Slice 55/155, Brain, 240x240
FLAIR MR image.
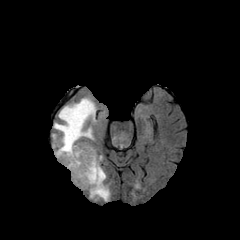
T1-weighted magnetic resonance.
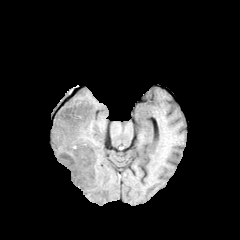
Post-contrast T1-weighted magnetic resonance.
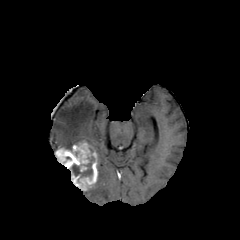
T2-weighted MR image.
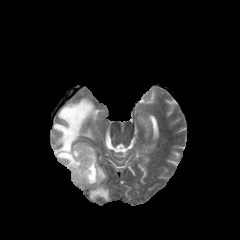
Enhancing tumor = x1=55 y1=142 x2=98 y2=190.
Edema = x1=88 y1=163 x2=110 y2=200, x1=52 y1=97 x2=96 y2=148.
Non-enhancing tumor core = x1=82 y1=162 x2=92 y2=175, x1=72 y1=165 x2=80 y2=175.